FLAIR MRI.
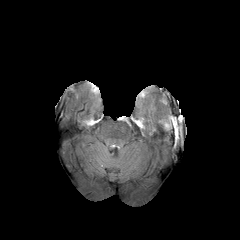
T1-weighted magnetic resonance.
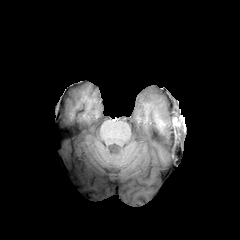
Post-contrast T1-weighted MR.
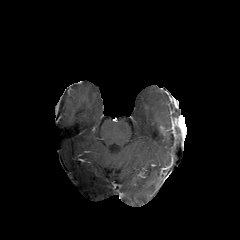
T2-weighted magnetic resonance.
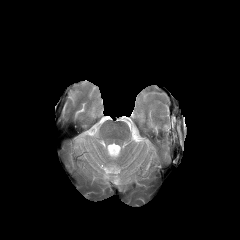
240x240
Findings:
• edema: (x1=122, y1=118, x2=133, y2=127), (x1=102, y1=142, x2=121, y2=157), (x1=159, y1=116, x2=174, y2=129), (x1=135, y1=109, x2=145, y2=127), (x1=148, y1=104, x2=155, y2=123)